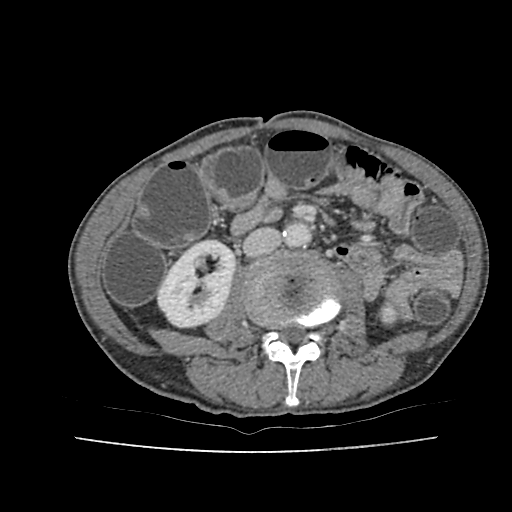 Abdomen, Computed tomography
- kidney: <bbox>158, 241, 234, 326</bbox>